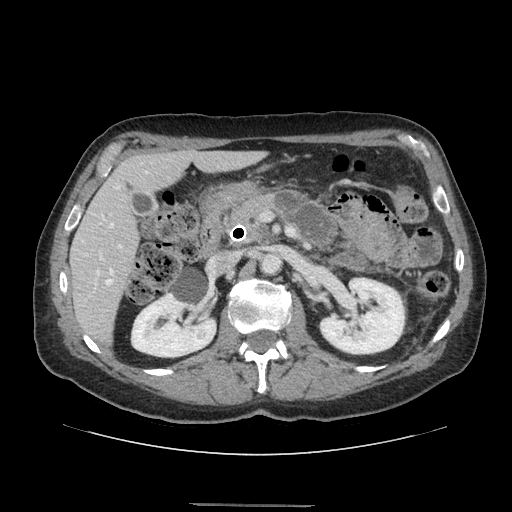
CT
pancreas:
  - (228, 195, 274, 242)